Slice 111/134 | CT slice | Liver

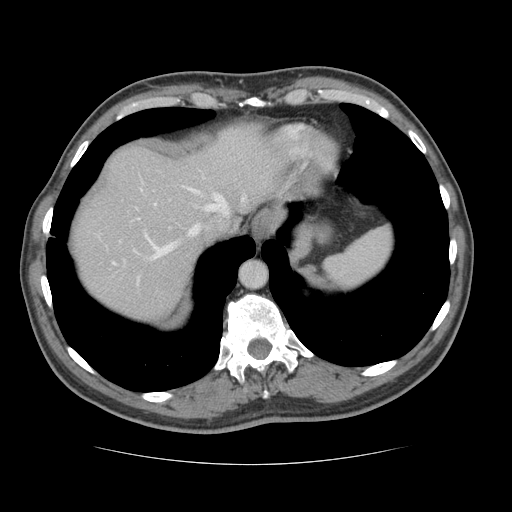
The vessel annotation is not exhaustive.
{"hepatic_vessel": ["box(183, 186, 199, 193)", "box(241, 197, 243, 201)", "box(205, 193, 227, 214)", "box(112, 261, 115, 263)", "box(154, 203, 155, 204)", "box(146, 234, 177, 255)", "box(137, 278, 138, 282)", "box(188, 224, 198, 235)"]}